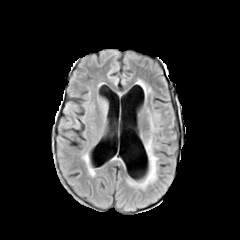
FLAIR MR.
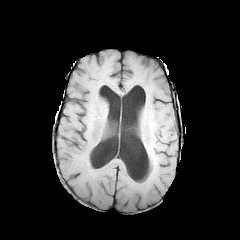
Same slice, T1-weighted MR.
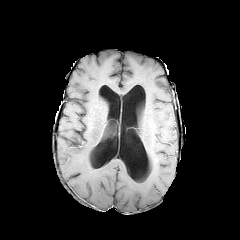
Post-contrast T1-weighted MR image of the same slice.
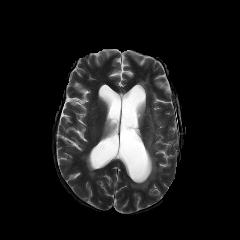
Same slice, T2-weighted MRI.
Head | 240x240
The edema appears at x1=131 y1=139 x2=157 y2=188.